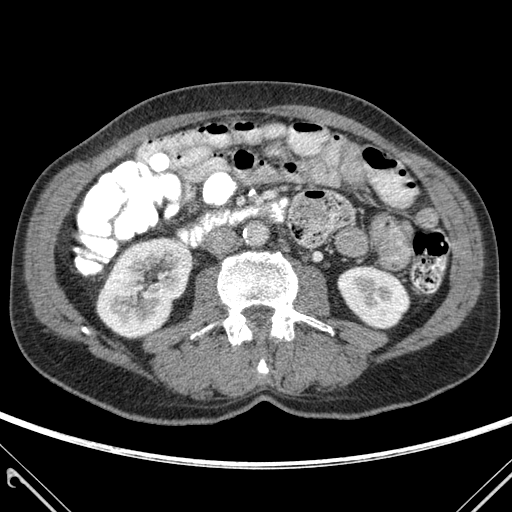 CT slice; Abdomen; 512x512

bone: (217, 252, 332, 344), (258, 359, 267, 373) | kidney: (338, 267, 408, 327), (98, 239, 187, 336)